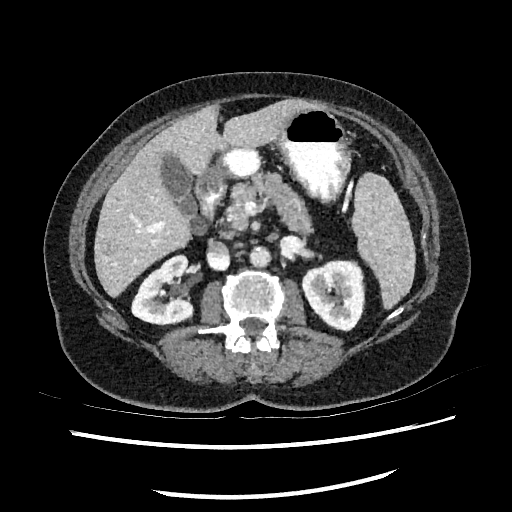
Computed tomography.
• hepatic lesion: 101,241,115,254
• kidney: 132,256,191,323; 303,261,363,329
• liver: 93,99,308,297